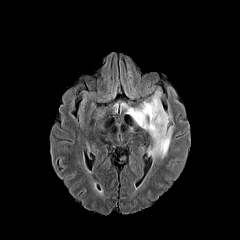
FLAIR MRI.
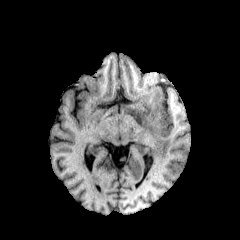
Same slice, T1-weighted MRI.
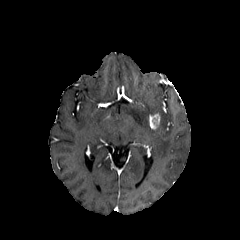
Post-contrast T1-weighted MR of the same slice.
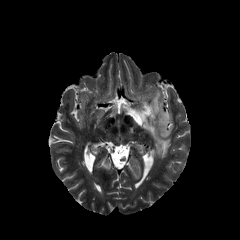
Same slice, T2-weighted MR image.
Head
<segmentation>
  <non-enhancing_tumor_core>{"x1": 151, "y1": 123, "x2": 164, "y2": 136}</non-enhancing_tumor_core>
  <enhancing_tumor>{"x1": 149, "y1": 112, "x2": 160, "y2": 130}</enhancing_tumor>
  <edema>{"x1": 127, "y1": 89, "x2": 173, "y2": 160}</edema>
</segmentation>